FLAIR magnetic resonance.
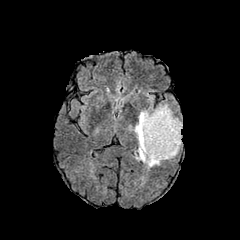
T1-weighted MR.
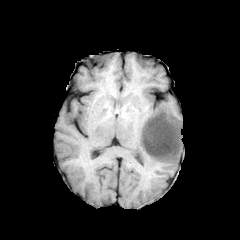
Post-contrast T1-weighted magnetic resonance.
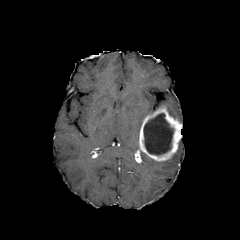
T2-weighted MR image.
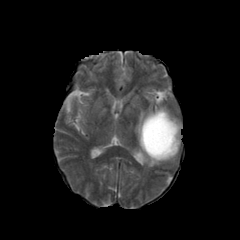
Head, 240x240 px
2 edema regions appear at 142,154,163,169; 131,107,157,148. The enhancing tumor appears at 138,105,182,162. The non-enhancing tumor core lies within 144,114,172,154.